Computed tomography

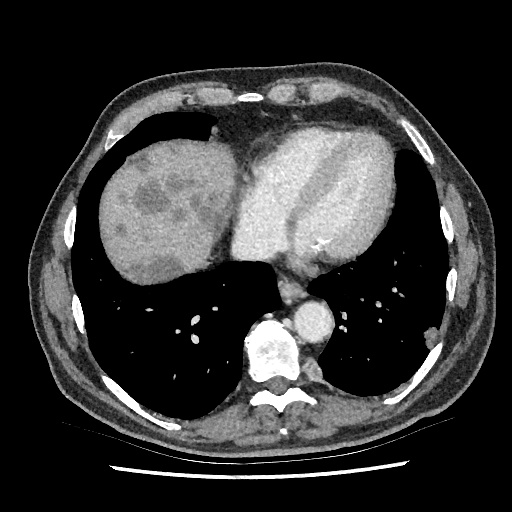 • liver: (left=100, top=140, right=234, bottom=269)
• liver lesion: (left=117, top=190, right=128, bottom=203), (left=126, top=151, right=150, bottom=172), (left=172, top=209, right=186, bottom=223), (left=114, top=223, right=127, bottom=238), (left=132, top=173, right=195, bottom=216), (left=167, top=142, right=179, bottom=154), (left=115, top=254, right=184, bottom=282), (left=190, top=190, right=231, bottom=238)